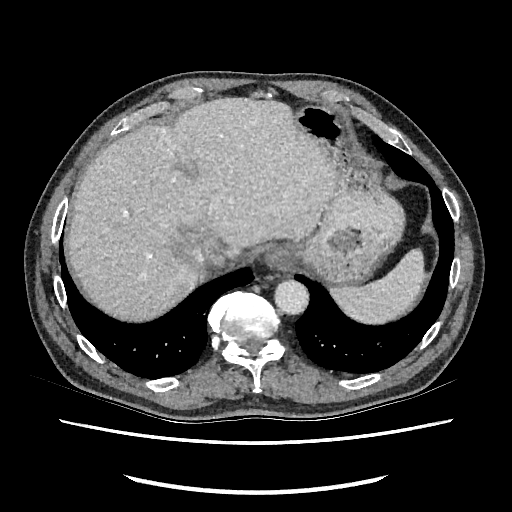

CT scan slice, Liver
Hepatic lesion at (x1=172, y1=225, x2=209, y2=264), (x1=186, y1=165, x2=198, y2=175).
Liver at (x1=69, y1=99, x2=335, y2=318).